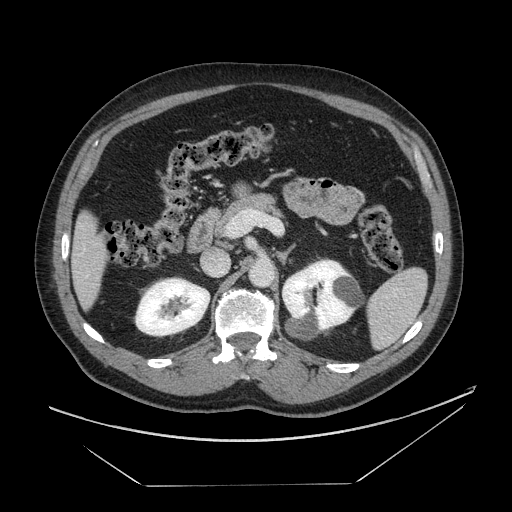

CT.

Pancreas = bbox(216, 194, 284, 233).